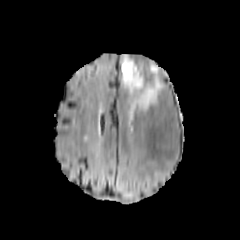
FLAIR magnetic resonance.
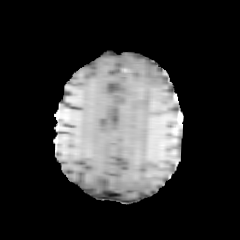
T1-weighted MRI.
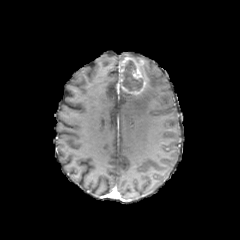
Post-contrast T1-weighted MRI.
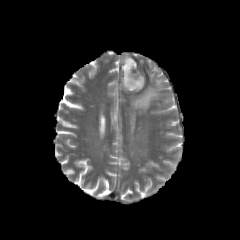
Same slice, T2-weighted MRI.
Brain
The non-enhancing tumor core is bounded by box(120, 60, 143, 91). The edema is bounded by box(129, 62, 162, 113). The enhancing tumor is at box(120, 55, 147, 94).